CT slice
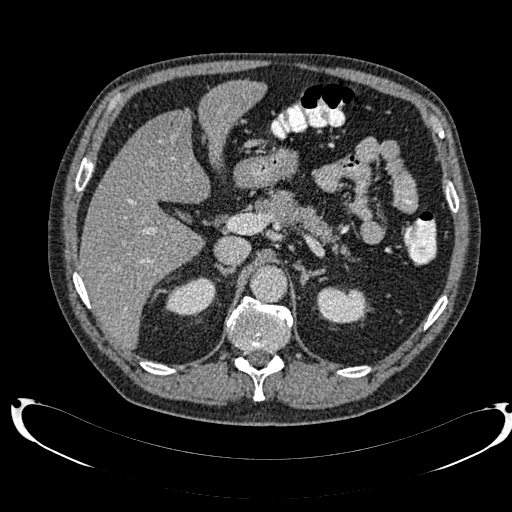 Liver: bounding box 199 80 265 163, 80 111 208 347.
Kidney: bounding box 316 287 368 322, 166 278 215 315.
Focal liver lesion: bounding box 146 112 186 154.